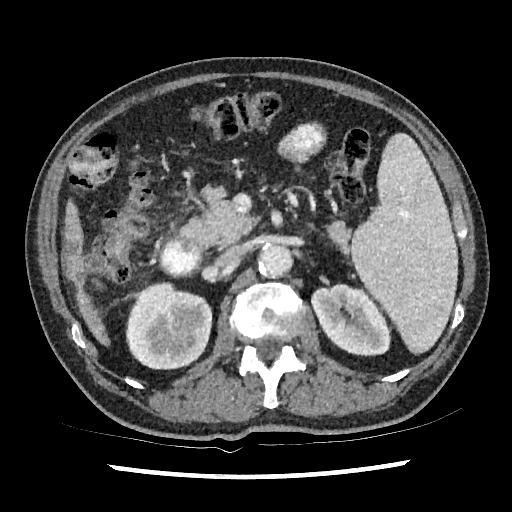 CT

2 focal liver lesion regions are located at [87, 311, 98, 326], [67, 236, 84, 282]. 3 liver regions are bounded by [66, 204, 82, 244], [78, 294, 107, 342], [65, 251, 82, 288]. 2 kidney regions are bounded by [311, 285, 389, 355], [127, 283, 211, 368].